Computed tomography | Slice index 67
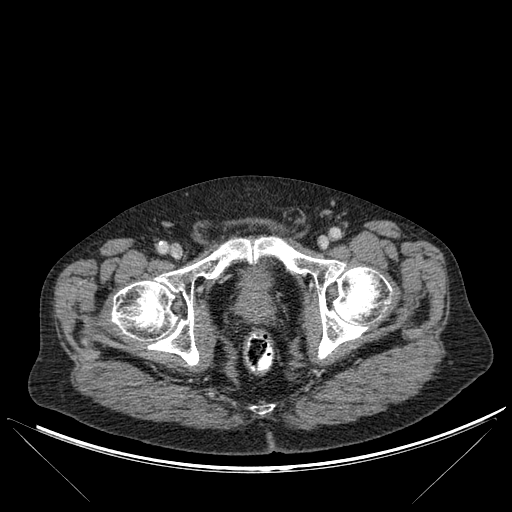 Bone = box(111, 237, 391, 365); box(252, 404, 274, 414).